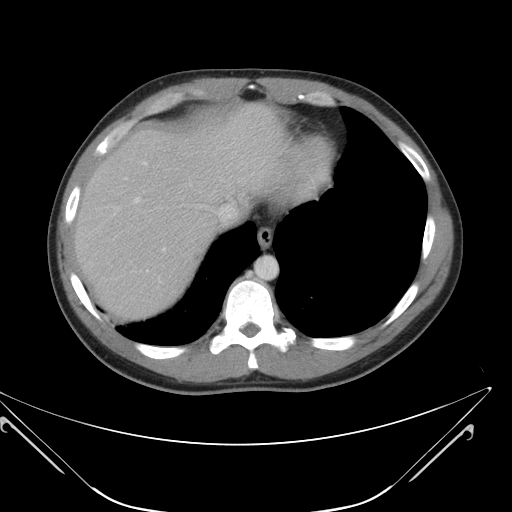 512x512 px; CT; Abdomen
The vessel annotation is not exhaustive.
Segmented structures:
* hepatic vessel: (x1=218, y1=205, x2=235, y2=220), (x1=163, y1=248, x2=165, y2=250), (x1=144, y1=162, x2=146, y2=164), (x1=135, y1=198, x2=138, y2=202)